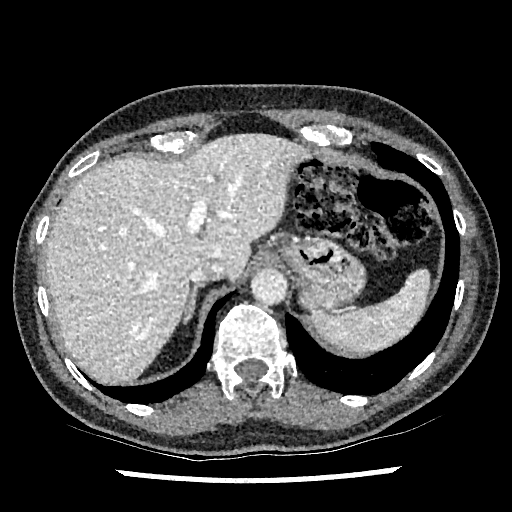

CT slice
The liver is at 46, 134, 311, 383.